CT scan slice, Slice index 345, Field of view 338 mm wide, 1.20 mm slice spacing

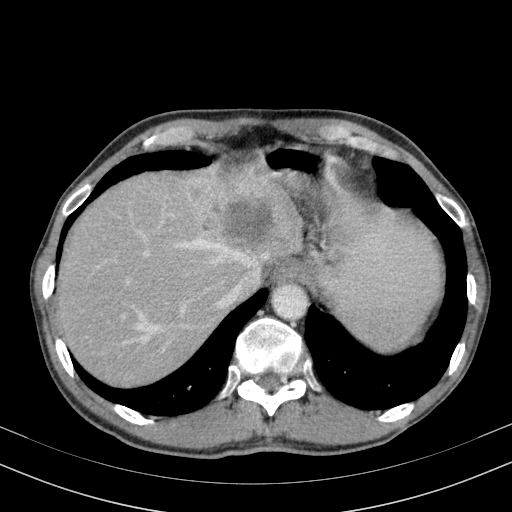

<segmentation>
  <hepatic_lesion>214 203 272 241</hepatic_lesion>
  <liver>58 154 304 388</liver>
</segmentation>